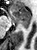

37x50; Hippocampus; MRI
Posterior hippocampus: bounding box region(19, 22, 29, 28).
Anterior hippocampus: bounding box region(8, 8, 31, 22).